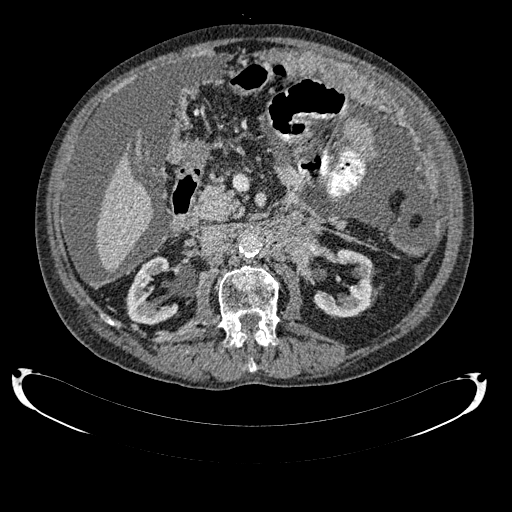
Computed tomography; Abdomen

The liver appears at box=[96, 153, 152, 271]. 2 kidney regions appear at box=[127, 257, 177, 324]; box=[314, 249, 371, 316].